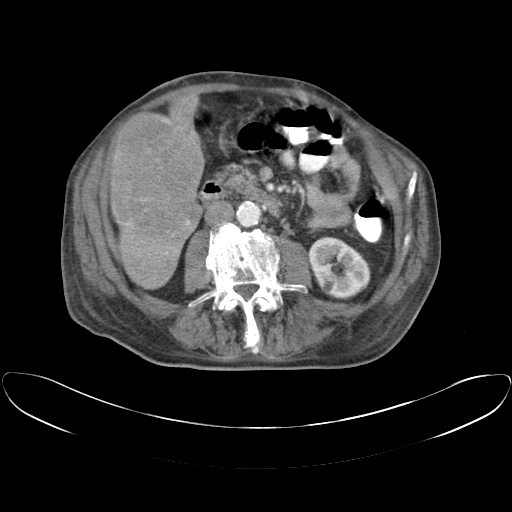
CT scan slice | Liver

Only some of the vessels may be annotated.
Segmented structures:
- liver tumor: <bbox>114, 115, 200, 232</bbox>
- hepatic vessel: <bbox>126, 235, 144, 243</bbox>, <bbox>120, 222, 132, 227</bbox>, <bbox>155, 249, 169, 255</bbox>